Slice 147/536, Computed tomography

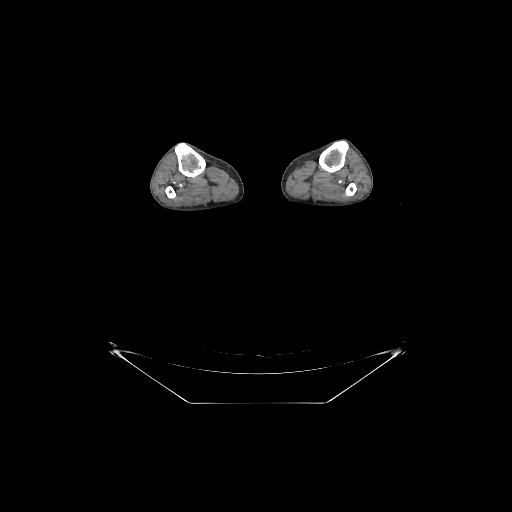 Bone: bounding box left=175, top=143, right=205, bottom=177; left=165, top=186, right=175, bottom=198; left=319, top=141, right=348, bottom=172; left=345, top=183, right=356, bottom=195.